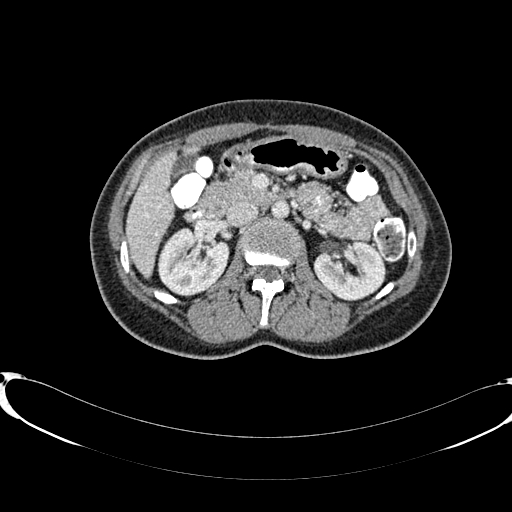
CT scan slice.

Kidney = (left=315, top=243, right=383, bottom=298), (left=159, top=228, right=227, bottom=294).
Liver = (left=126, top=152, right=178, bottom=275).